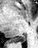 Image size 38x48 | MR | Hippocampus
The posterior hippocampus lies within 14:35:25:41.